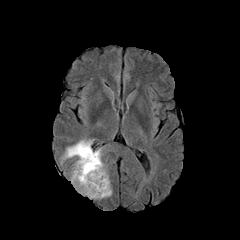
FLAIR MRI.
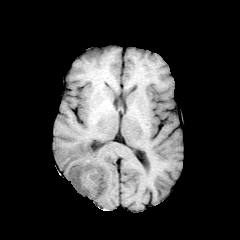
T1-weighted MRI.
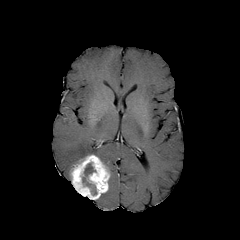
Same slice, post-contrast T1-weighted MR image.
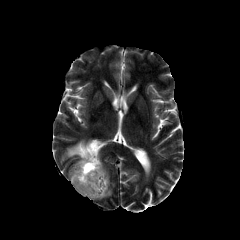
Same slice, T2-weighted magnetic resonance.
Brain
Segmented structures:
* edema: box=[99, 188, 111, 198]; box=[62, 139, 102, 163]
* enhancing tumor: box=[69, 154, 109, 199]
* non-enhancing tumor core: box=[84, 163, 93, 175]